Head
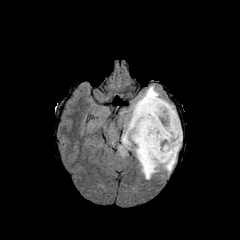
FLAIR MR.
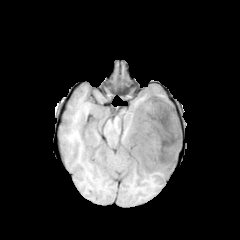
T1-weighted MR image of the same slice.
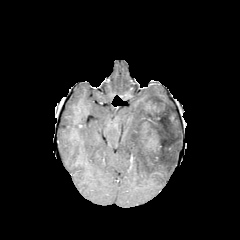
Post-contrast T1-weighted MR.
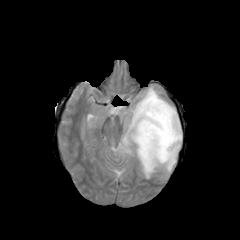
Same slice, T2-weighted magnetic resonance.
non-enhancing_tumor_core:
  - [140,95,179,158]
enhancing_tumor:
  - [144,123,160,151]
edema:
  - [118,85,182,179]